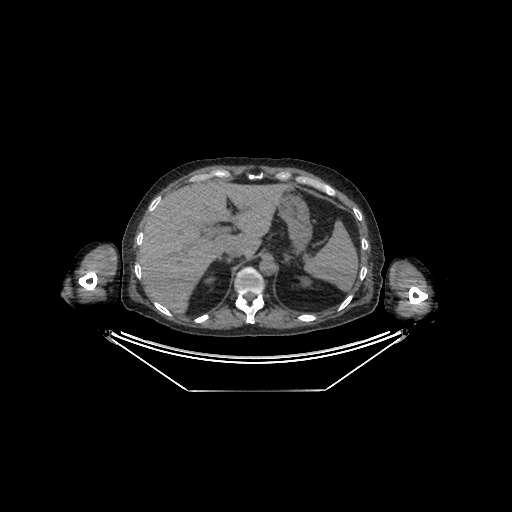

Computed tomography; Abdomen
Segmented structures:
- kidney: 204 276 214 283, 298 276 311 286
- liver: 137 177 290 313